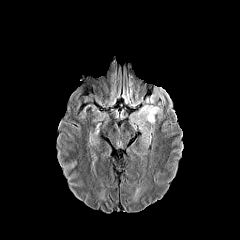
FLAIR magnetic resonance.
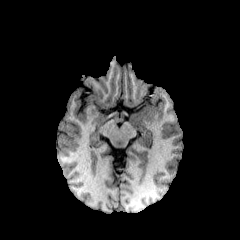
Same slice, T1-weighted MR.
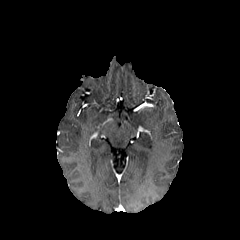
Post-contrast T1-weighted magnetic resonance.
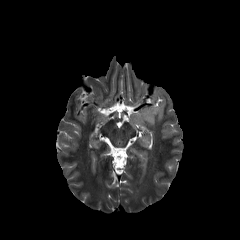
T2-weighted MR.
Brain.
Annotated regions:
* edema: region(142, 131, 150, 142); region(130, 90, 165, 129)